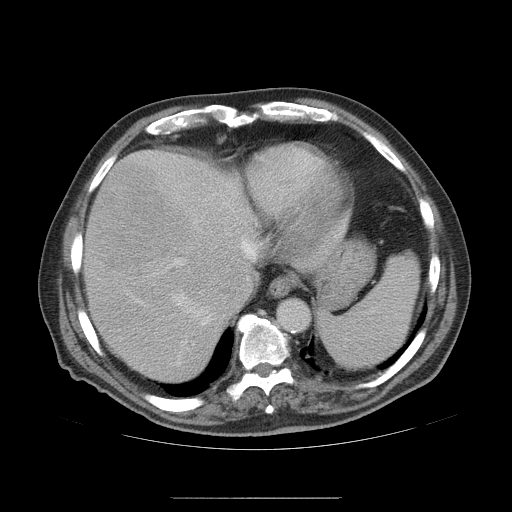 CT scan slice. Abdomen. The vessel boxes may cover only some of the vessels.
10 hepatic vessel regions are bounded by <bbox>192, 342, 193, 344</bbox>, <bbox>197, 308, 213, 324</bbox>, <bbox>138, 301, 142, 303</bbox>, <bbox>154, 272, 163, 274</bbox>, <bbox>239, 209, 244, 213</bbox>, <bbox>239, 221, 246, 224</bbox>, <bbox>173, 293, 184, 304</bbox>, <bbox>174, 258, 186, 266</bbox>, <bbox>240, 236, 261, 257</bbox>, <bbox>184, 308, 194, 312</bbox>. The liver tumor appears at <bbox>93, 175, 170, 268</bbox>.